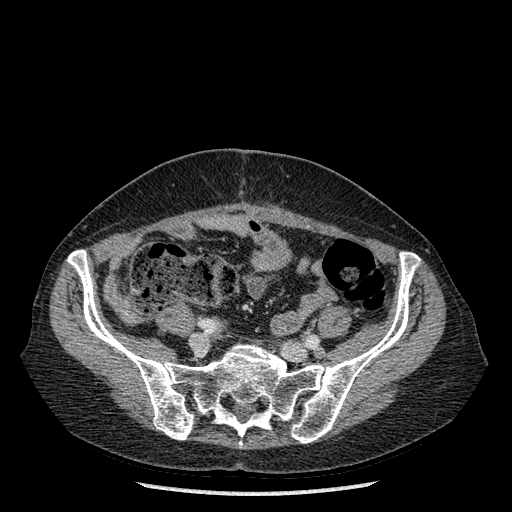 Computed tomography
The bone is at 67 249 420 443.